Field of view 368 mm wide, 2.50 mm slice spacing; CT scan slice 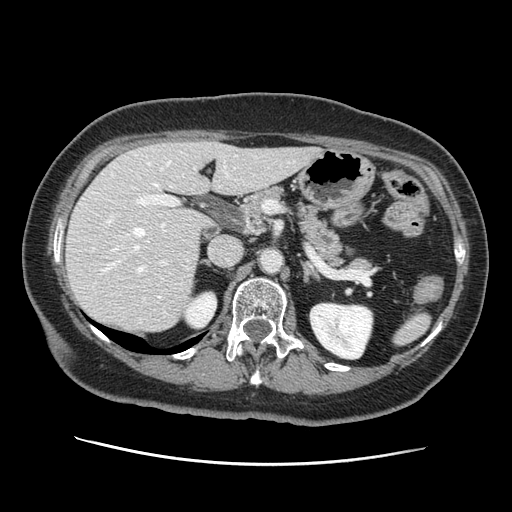 spleen:
  - box=[392, 312, 430, 345]